Field of view 465 mm wide, 2.50 mm slice spacing; CT

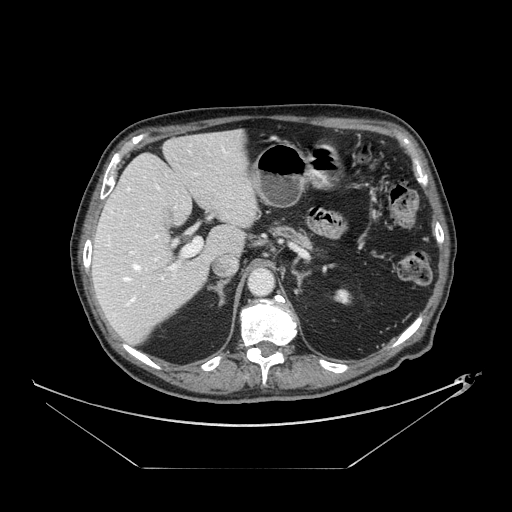

Pancreas: [276,226,311,248].